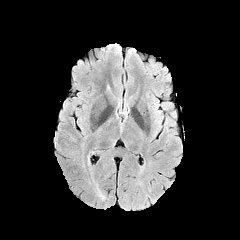
FLAIR MR image.
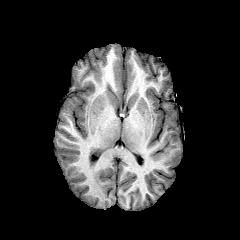
T1-weighted MR image.
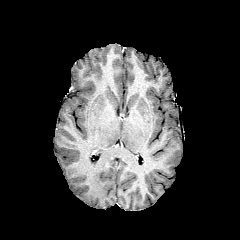
Post-contrast T1-weighted MR image.
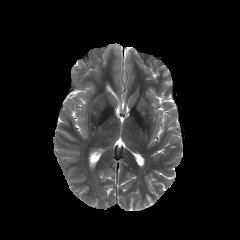
T2-weighted MRI.
Image size 240x240
* edema: box=[118, 99, 128, 117]